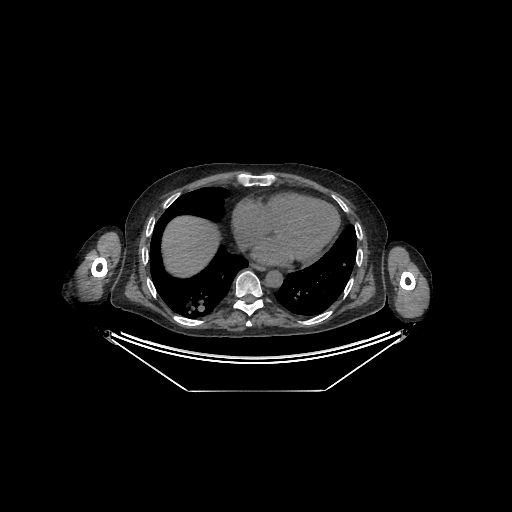

Abdomen, Computed tomography
The liver is bounded by [x1=161, y1=216, x2=218, y2=277].